Computed tomography.
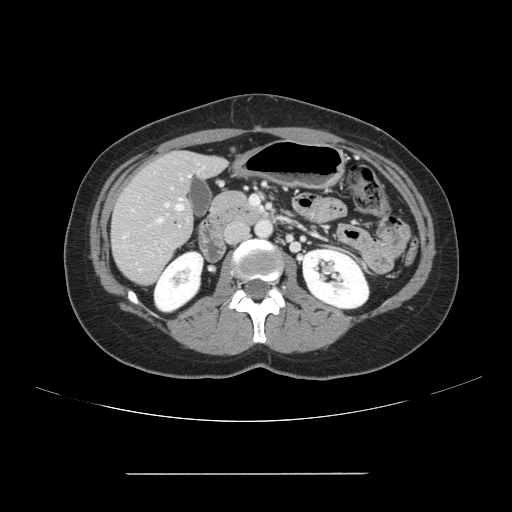 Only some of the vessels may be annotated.
3 hepatic vessel regions are located at 165:203:168:206, 176:198:182:209, 157:218:161:222.